Medial temporal lobe; Field of view 37 mm wide, 1.00 mm slice spacing; MR

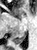
posterior hippocampus: [13, 33, 26, 44]